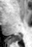

MRI slice.

The posterior hippocampus is at <bbox>10, 35, 20, 40</bbox>.